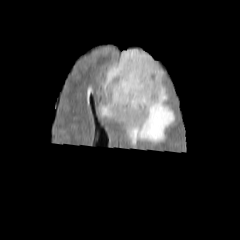
FLAIR MR.
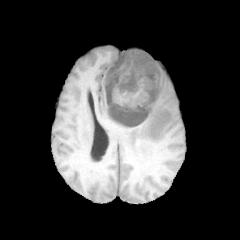
T1-weighted magnetic resonance.
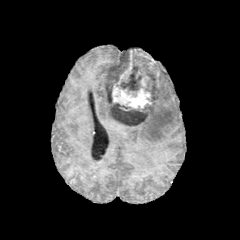
Post-contrast T1-weighted MR image.
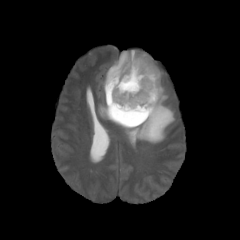
T2-weighted magnetic resonance of the same slice.
Head. 240x240.
Segmented structures:
• non-enhancing tumor core: box=[104, 48, 161, 126]
• enhancing tumor: box=[117, 62, 132, 84]; box=[112, 74, 152, 109]
• edema: box=[98, 89, 175, 149]